Slice index 71. Head.
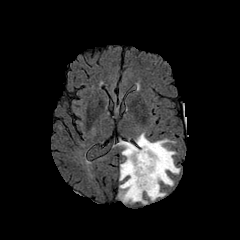
FLAIR MR.
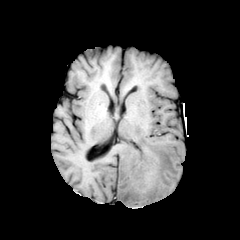
T1-weighted magnetic resonance of the same slice.
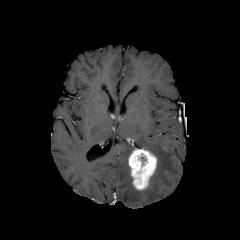
Same slice, post-contrast T1-weighted MRI.
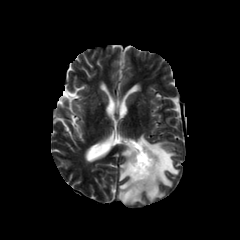
T2-weighted magnetic resonance.
edema:
  - (116, 133, 179, 204)
enhancing_tumor:
  - (128, 146, 157, 191)